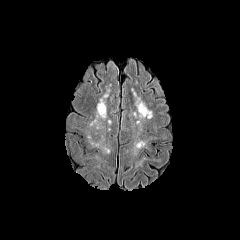
FLAIR MR image.
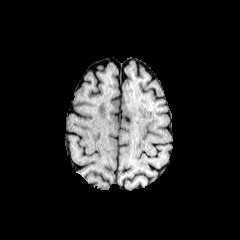
Same slice, T1-weighted MR.
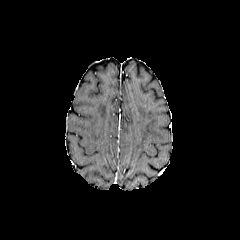
Post-contrast T1-weighted MRI of the same slice.
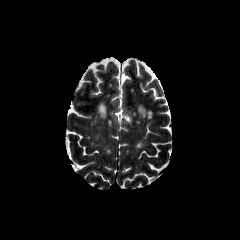
T2-weighted MRI.
Brain | 240x240 px
Edema — (97,99,105,118).